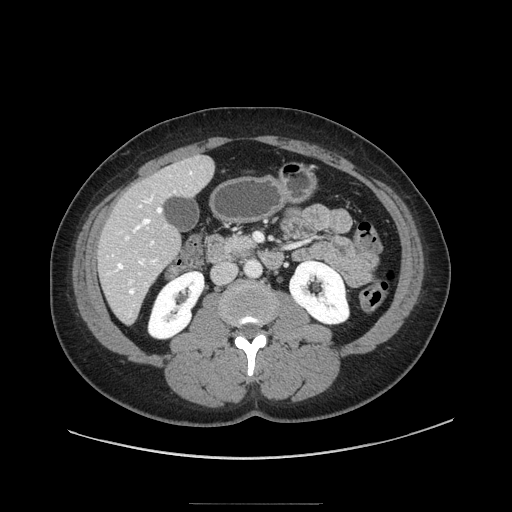
CT

Pancreatic tumor: 231,243,252,256.
Pancreas: 225,232,257,262.